FLAIR MRI.
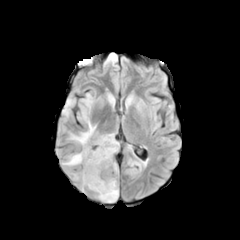
T1-weighted magnetic resonance.
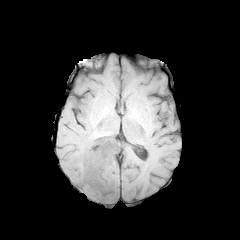
Post-contrast T1-weighted MR image.
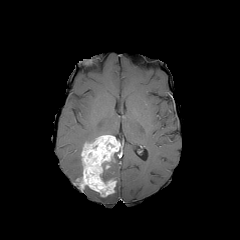
T2-weighted MR.
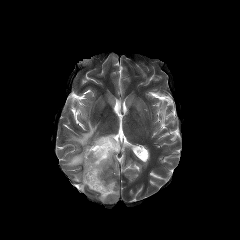
240x240 px, Head
Non-enhancing tumor core = box=[100, 156, 115, 181].
Edema = box=[106, 158, 118, 179]; box=[62, 153, 81, 166]; box=[63, 96, 75, 117]; box=[95, 183, 118, 202]; box=[69, 93, 97, 146].
Enhancing tumor = box=[79, 135, 119, 197].